Abdomen; Computed tomography

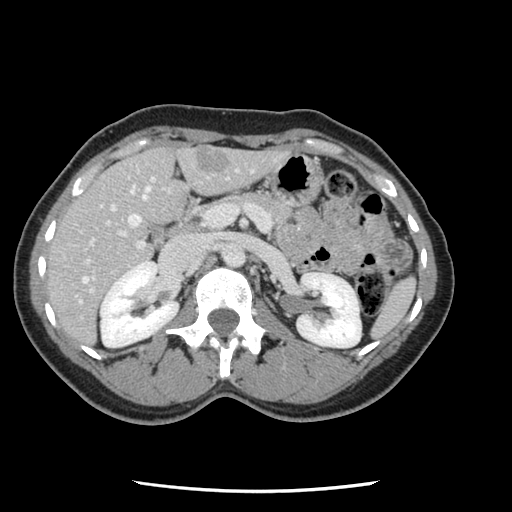

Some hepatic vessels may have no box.
The liver tumor is located at rect(195, 151, 228, 172). 11 hepatic vessel regions are located at rect(130, 186, 133, 192); rect(143, 187, 149, 198); rect(90, 289, 92, 290); rect(82, 276, 89, 281); rect(128, 214, 139, 225); rect(111, 205, 115, 208); rect(137, 241, 143, 246); rect(86, 260, 88, 261); rect(90, 239, 93, 242); rect(120, 231, 124, 234); rect(151, 177, 153, 179).